Slice 37 of 51, CT scan slice, Image size 512x512
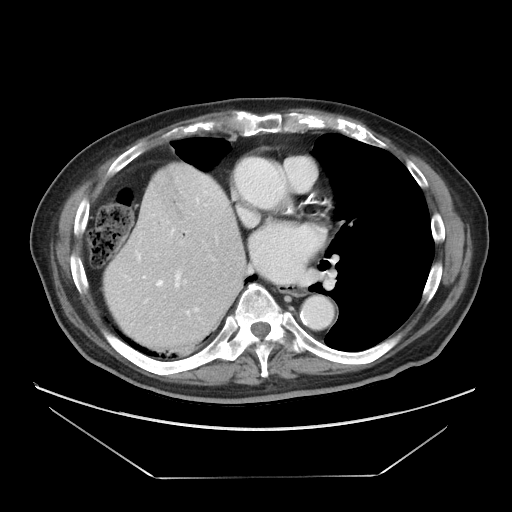

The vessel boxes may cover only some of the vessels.
Hepatic vessel at 156:279:163:286, 136:252:139:257, 186:311:188:313, 175:271:180:286.